Image size 36x49. MR. Hippocampus. 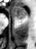
<segmentation>
  <anterior_hippocampus>rect(14, 7, 27, 18)</anterior_hippocampus>
</segmentation>